Brain | 240x240 | Field of view 240 mm wide, 1.00 mm slice spacing | Slice index 111
FLAIR MRI.
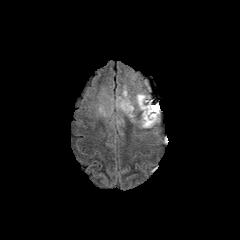
T1-weighted MR image.
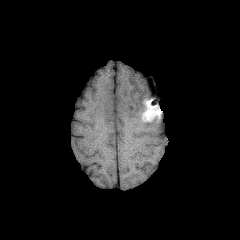
Post-contrast T1-weighted MR image.
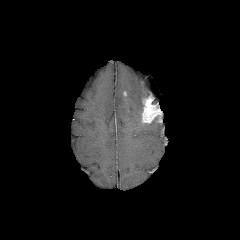
T2-weighted MR image.
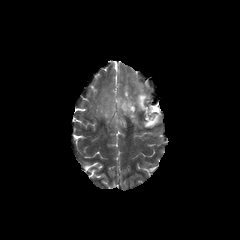
The edema appears at (x1=96, y1=82, x2=159, y2=131). The enhancing tumor is bounded by (x1=142, y1=97, x2=159, y2=123).